CT slice; Slice index 350

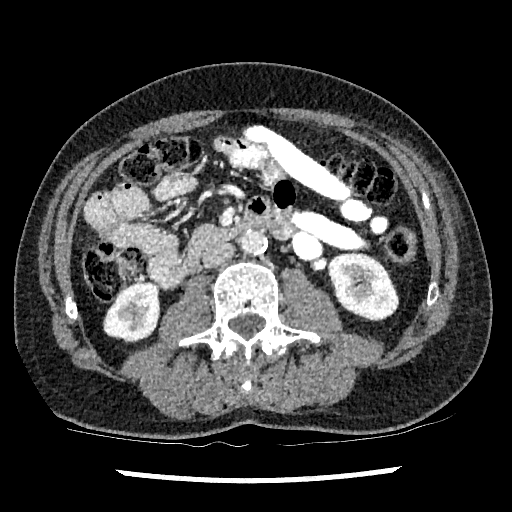 {"kidney": ["<box>329,254,397,318</box>", "<box>105,284,158,339</box>"]}